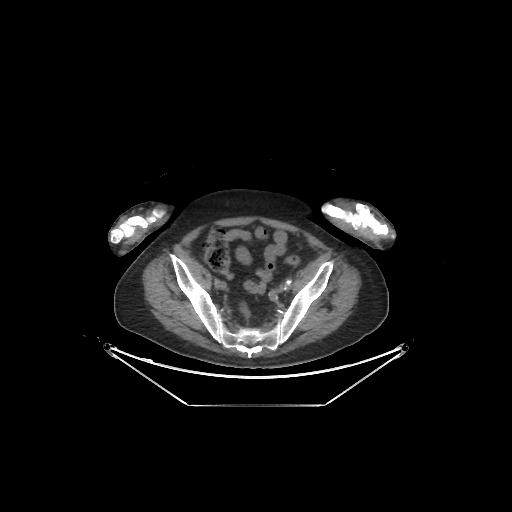
Image size 512x512, Computed tomography
3 bone regions are bounded by bbox=[322, 203, 388, 236]; bbox=[170, 254, 332, 357]; bbox=[111, 210, 163, 243].